FLAIR MR.
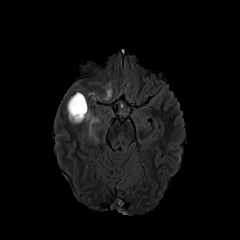
T1-weighted MR image.
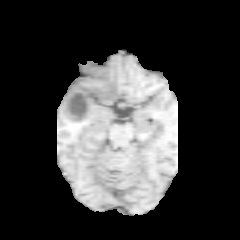
Post-contrast T1-weighted MRI.
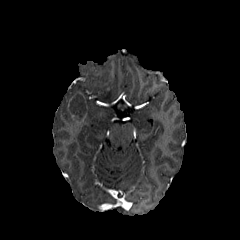
T2-weighted MR image.
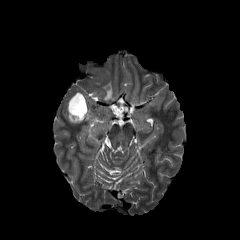
The non-enhancing tumor core appears at 69 93 86 117. The enhancing tumor is bounded by 72 111 86 121. 3 edema regions are bounded by 84 110 100 140, 68 112 77 124, 102 84 111 101.